Slice index 236 | CT slice | Field of view 400x400 mm | Liver
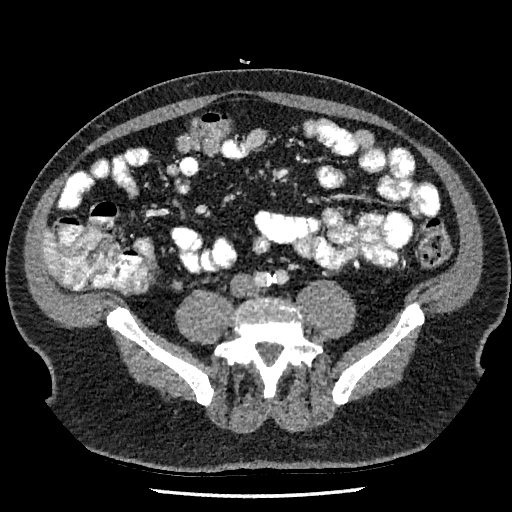

- liver: x1=43, y1=232, x2=60, y2=275